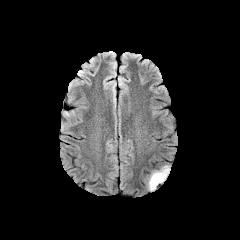
FLAIR magnetic resonance.
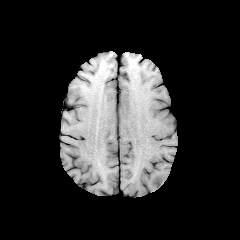
Same slice, T1-weighted magnetic resonance.
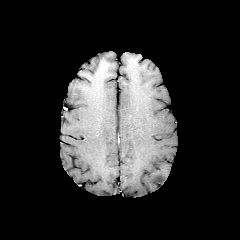
Same slice, post-contrast T1-weighted MR image.
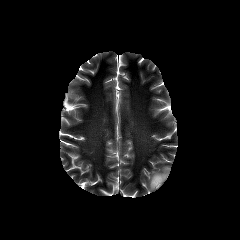
T2-weighted magnetic resonance.
edema: <bbox>147, 165, 170, 190</bbox>